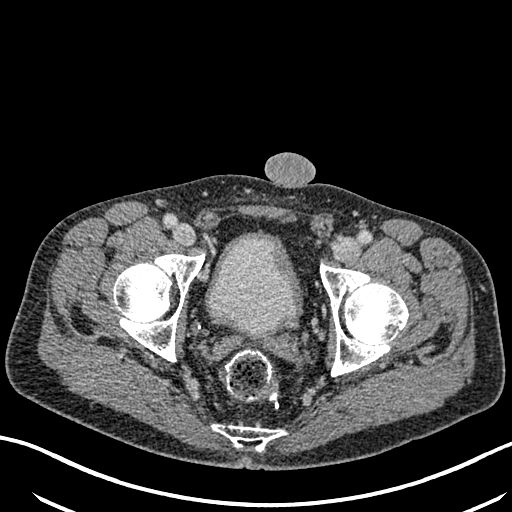
Lower abdomen, CT image
Urinary bladder — [209, 234, 296, 334].